CT image | Image size 512x512 | Slice index 77 | Liver
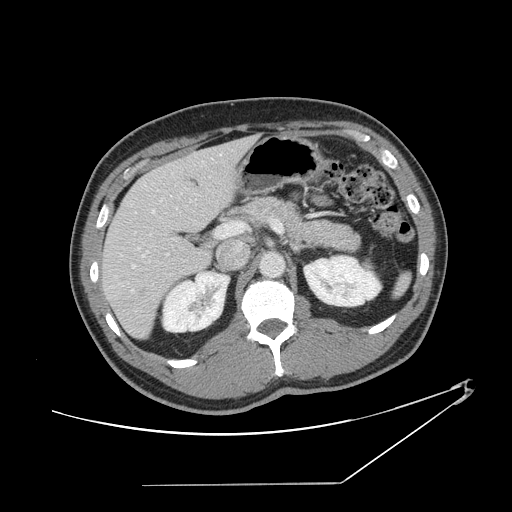
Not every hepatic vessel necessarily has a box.
hepatic_vessel:
  - (x1=131, y1=290, x2=133, y2=292)
  - (x1=202, y1=162, x2=205, y2=164)
  - (x1=143, y1=252, x2=147, y2=256)
  - (x1=152, y1=210, x2=154, y2=212)
  - (x1=132, y1=264, x2=135, y2=267)
  - (x1=138, y1=248, x2=139, y2=249)
  - (x1=160, y1=200, x2=162, y2=201)